Head
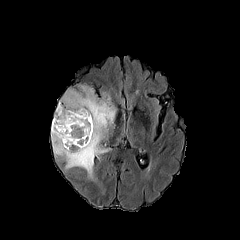
FLAIR magnetic resonance.
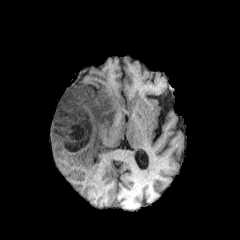
T1-weighted MR image.
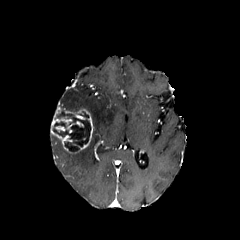
Post-contrast T1-weighted MR of the same slice.
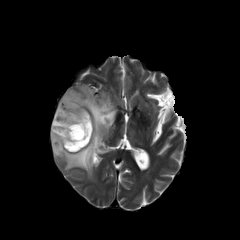
T2-weighted magnetic resonance.
edema: rect(50, 83, 117, 182); rect(97, 144, 111, 160) | non-enhancing tumor core: rect(55, 109, 73, 119); rect(52, 120, 90, 152) | enhancing tumor: rect(51, 128, 72, 151); rect(51, 107, 94, 150)